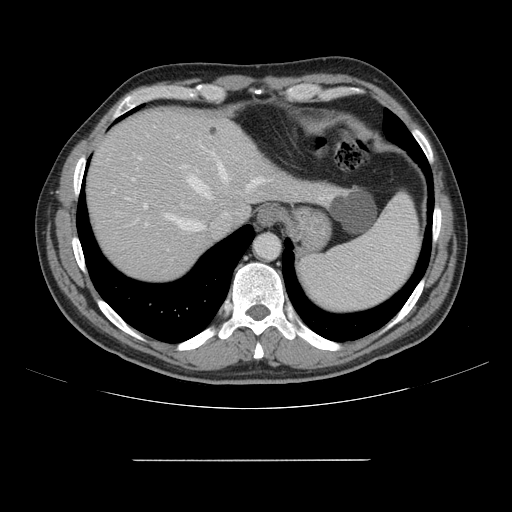

CT | Abdomen | 512x512

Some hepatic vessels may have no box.
14 hepatic vessel regions are located at region(211, 151, 214, 154); region(181, 165, 186, 168); region(126, 197, 128, 198); region(144, 204, 146, 208); region(145, 222, 146, 225); region(139, 157, 141, 158); region(320, 197, 323, 198); region(165, 213, 204, 230); region(188, 175, 212, 198); region(199, 144, 203, 147); region(135, 219, 137, 221); region(218, 162, 226, 180); region(246, 178, 265, 192); region(132, 178, 134, 180).